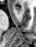

MRI slice | Hippocampus
Anterior hippocampus = (x1=14, y1=6, x2=20, y2=12).